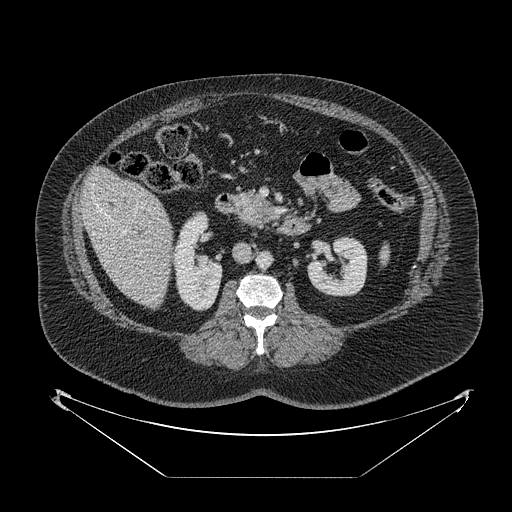

CT image
Pancreatic tumor: x1=252, y1=201, x2=274, y2=223.
Pancreas: x1=235, y1=192, x2=268, y2=227.